CT scan slice | 512x512 px

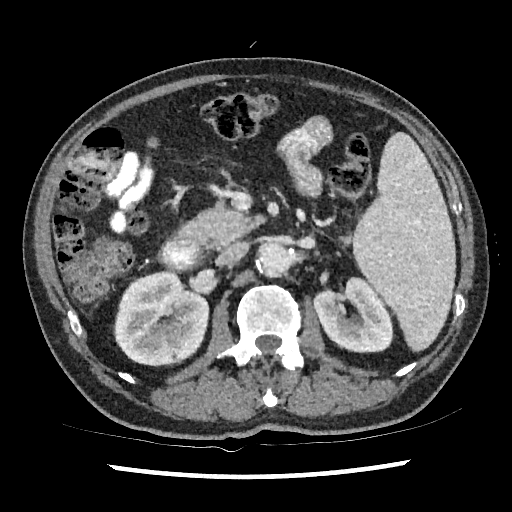 2 kidney regions are bounded by 314,278,392,351; 115,272,208,365.